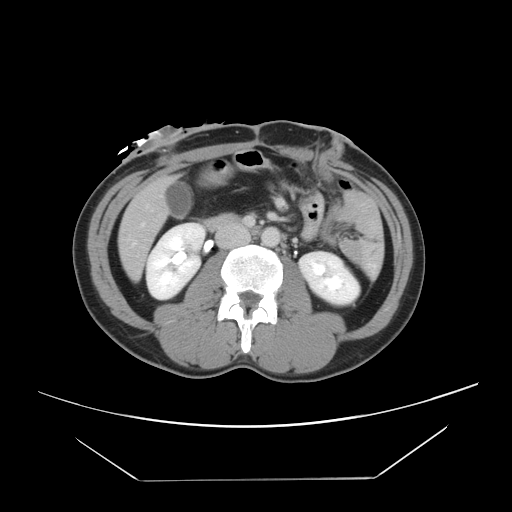
CT slice. Abdomen. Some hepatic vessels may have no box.
4 hepatic vessel regions are located at 137, 253, 138, 256; 151, 209, 152, 211; 141, 223, 143, 226; 127, 239, 135, 246.